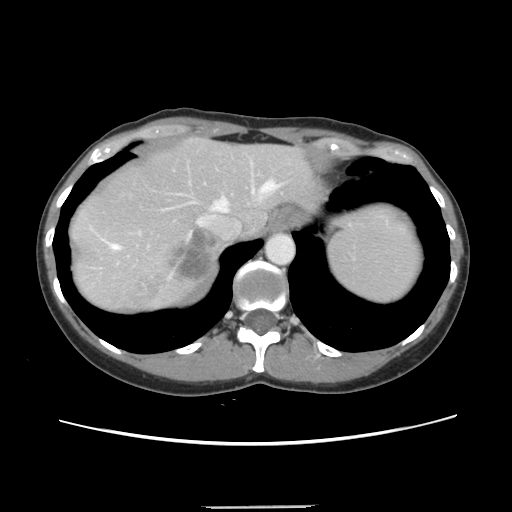

CT. Liver.
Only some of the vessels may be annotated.
Hepatic vessel: l=173, t=193, r=187, b=195; l=102, t=239, r=105, b=241; l=197, t=220, r=200, b=224; l=187, t=195, r=198, b=203; l=109, t=244, r=119, b=248; l=188, t=179, r=190, b=185; l=211, t=198, r=227, b=211; l=251, t=181, r=277, b=199; l=139, t=231, r=140, b=233; l=160, t=207, r=175, b=210; l=250, t=162, r=251, b=165.
Liver tumor: l=176, t=233, r=212, b=275.